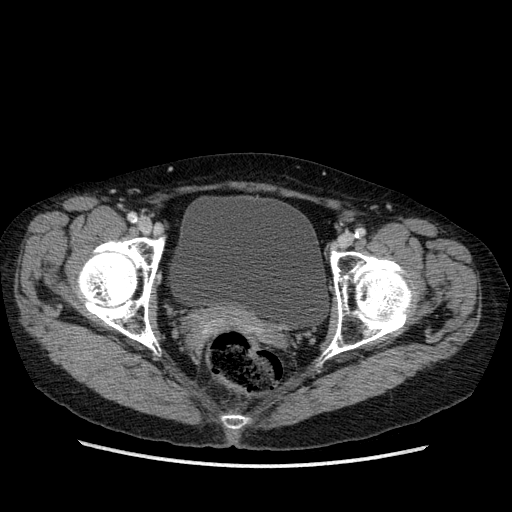
CT image

The urinary bladder is located at [168,195,329,328].